512x512 px; Image width 434 mm; Slice index 203; CT scan slice 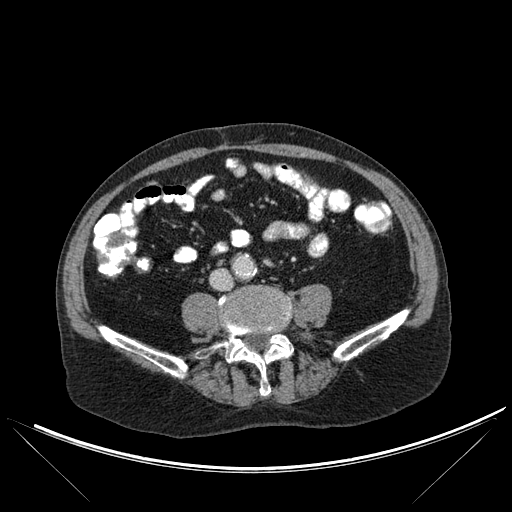
Bone: bounding box 99, 326, 187, 377; 218, 292, 293, 395; 334, 310, 408, 360.